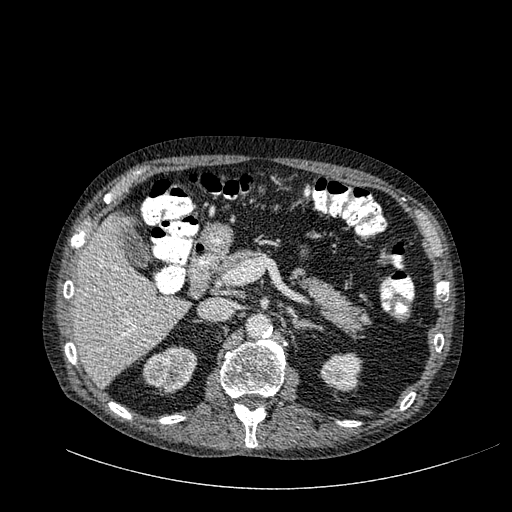
Computed tomography
The liver is bounded by bbox(74, 214, 189, 387). 2 kidney regions are bounded by bbox(320, 353, 362, 391); bbox(143, 345, 196, 393). The liver lesion appears at bbox(114, 239, 121, 250).